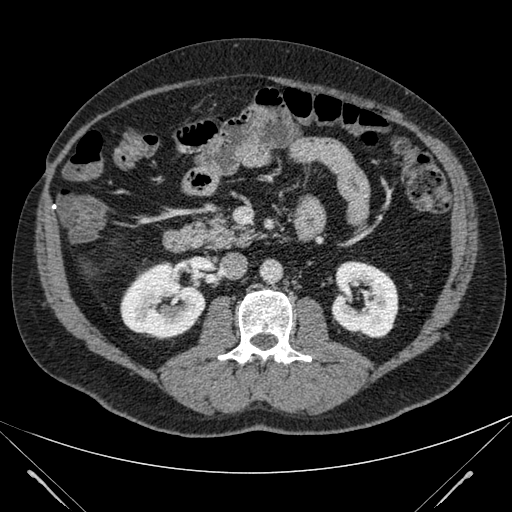 Abdomen | CT slice

<segmentation>
  <kidney>121,263,204,337; 333,262,397,336</kidney>
</segmentation>